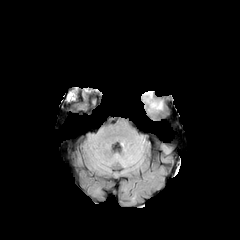
FLAIR MR image.
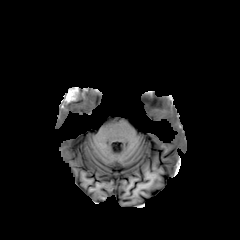
Same slice, T1-weighted MR image.
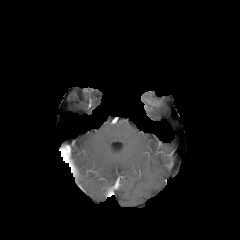
Post-contrast T1-weighted MRI.
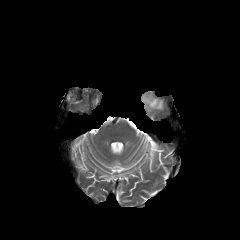
T2-weighted MR image.
Head.
The enhancing tumor is at [142,98,161,107].